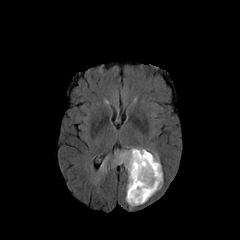
FLAIR MRI.
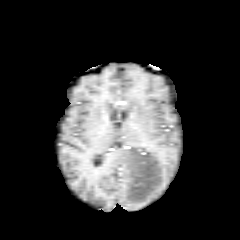
Same slice, T1-weighted MR image.
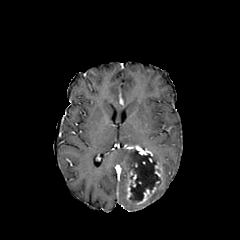
Post-contrast T1-weighted MRI.
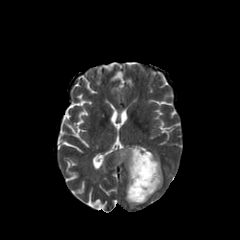
T2-weighted MR.
Brain. 240x240 px.
Findings:
- enhancing tumor: 124,145,152,156; 136,181,159,203; 154,163,161,179; 127,185,132,199; 131,169,137,187
- edema: 148,151,163,198; 125,180,144,208; 113,149,134,172
- non-enhancing tumor core: 127,150,160,201